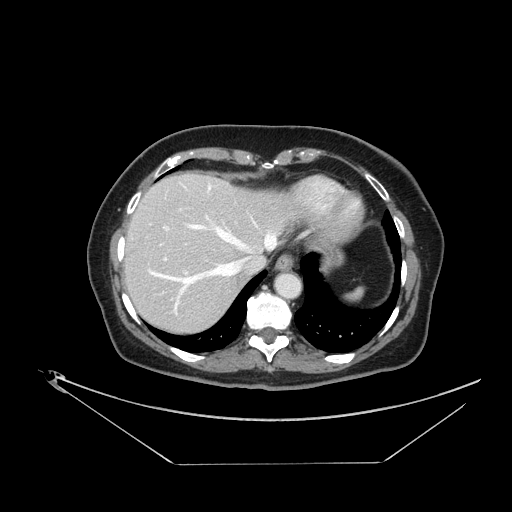 CT scan slice | Abdomen
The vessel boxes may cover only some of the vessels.
Hepatic vessel = (149, 214, 274, 313), (163, 226, 169, 230), (209, 184, 210, 188), (164, 258, 166, 260).